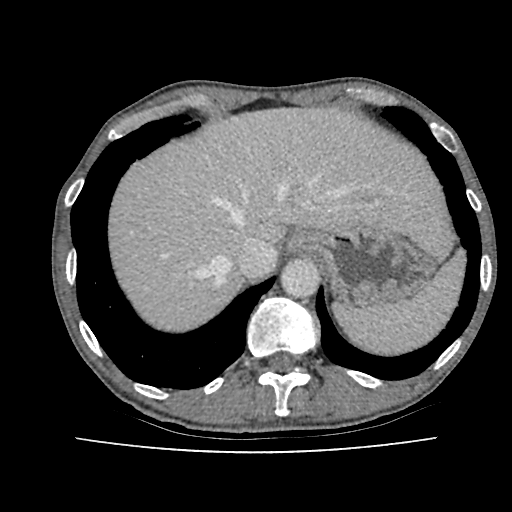

Computed tomography. Image size 512x512. liver:
  - (108, 107, 451, 329)